CT slice; Slice 28 of 81
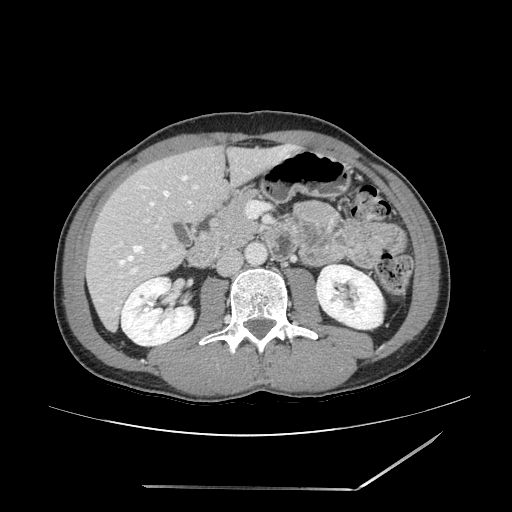

Pancreas = [203, 191, 258, 253].